CT image
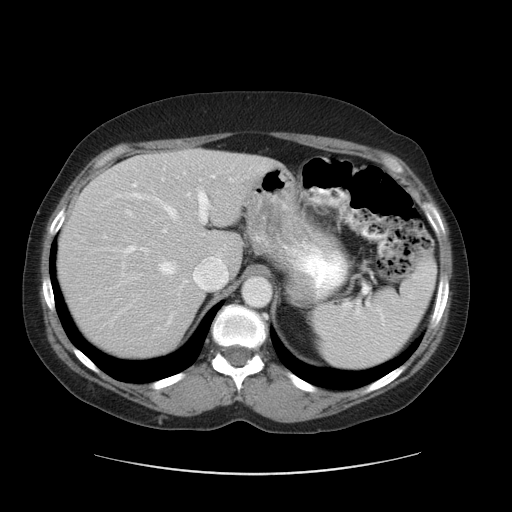

{
  "colon_tumor": [
    {"x1": 304, "y1": 187, "x2": 349, "y2": 207}
  ]
}